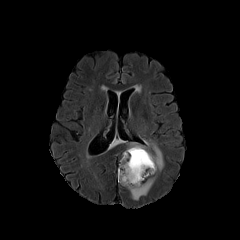
FLAIR magnetic resonance.
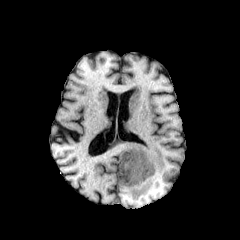
T1-weighted magnetic resonance.
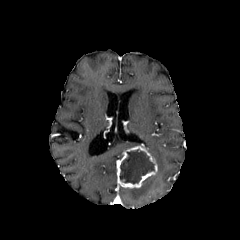
Post-contrast T1-weighted MRI of the same slice.
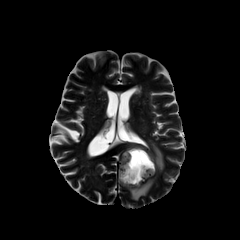
Same slice, T2-weighted MR image.
Brain | 240x240 px
Findings:
- edema: (left=130, top=176, right=155, bottom=200), (left=147, top=143, right=163, bottom=171)
- non-enhancing tumor core: (left=119, top=149, right=154, bottom=184)
- enhancing tumor: (left=117, top=145, right=157, bottom=188)